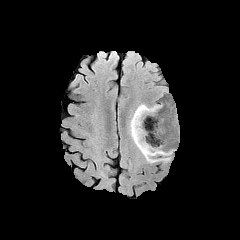
FLAIR MR.
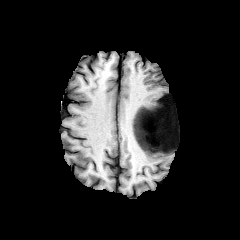
T1-weighted MR.
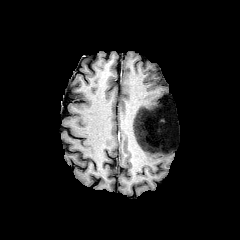
Post-contrast T1-weighted MR image.
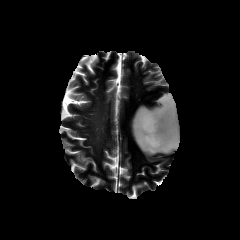
T2-weighted magnetic resonance.
Head
Non-enhancing tumor core: [134,106,175,152].
Edema: [129,104,175,161].